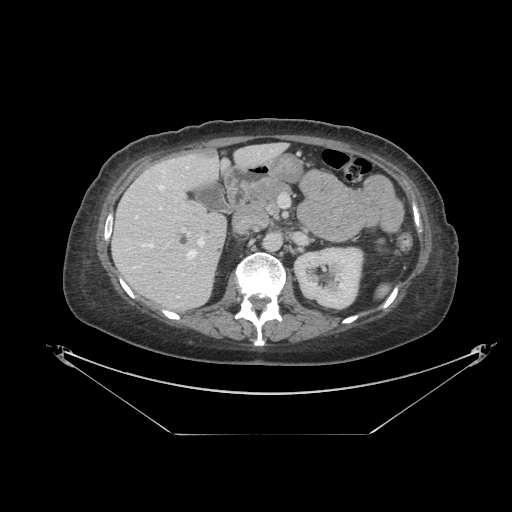 CT scan slice. Abdomen. 512x512 px.

Pancreas = box(249, 180, 289, 214).